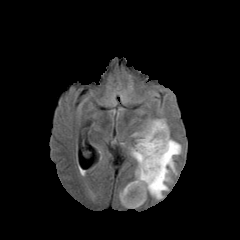
FLAIR MR image.
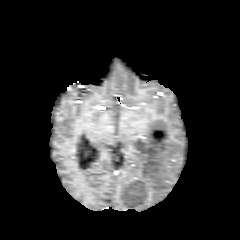
T1-weighted MR image of the same slice.
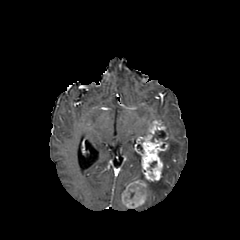
Post-contrast T1-weighted magnetic resonance.
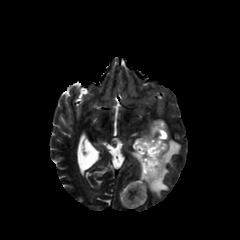
T2-weighted MR image of the same slice.
Brain
non-enhancing_tumor_core:
  - left=152, top=131, right=166, bottom=140
  - left=128, top=190, right=136, bottom=199
enhancing_tumor:
  - left=120, top=175, right=147, bottom=208
  - left=134, top=120, right=168, bottom=181
edema:
  - left=131, top=148, right=142, bottom=178
  - left=147, top=136, right=181, bottom=199